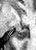 Hippocampus; MRI
Posterior hippocampus — rect(13, 27, 28, 39).